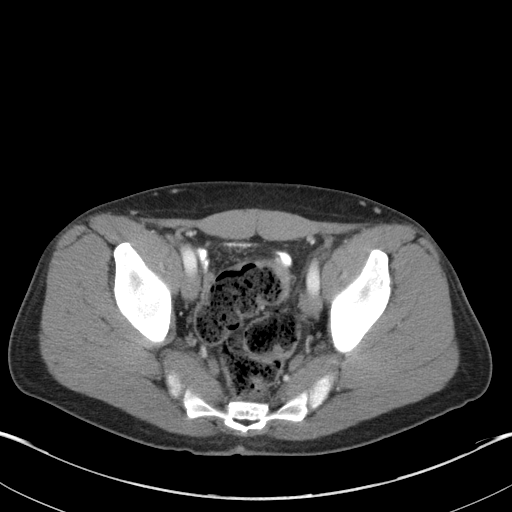
CT slice | 512x512 px
colon tumor: l=268, t=260, r=289, b=294